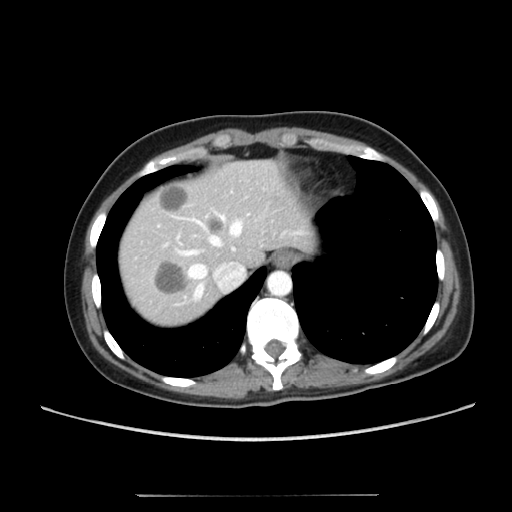
CT scan slice
liver_lesion:
  - (152,260,187,294)
  - (158,183,187,211)
  - (208,219,223,233)
liver:
  - (117,160,319,327)